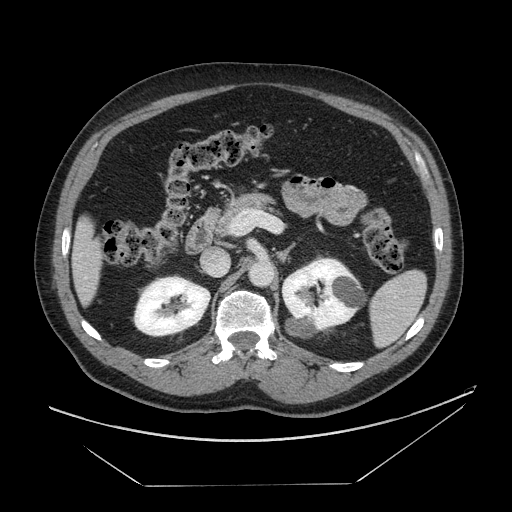

Image size 512x512. Abdomen. Computed tomography. Annotated regions:
• pancreas: 216,193,275,235